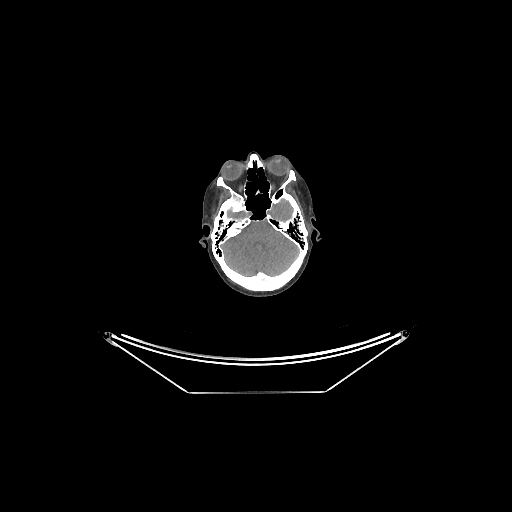
Brain, CT
{
  "brain": [
    "266, 198, 293, 222",
    "226, 206, 252, 222",
    "220, 217, 299, 276"
  ]
}